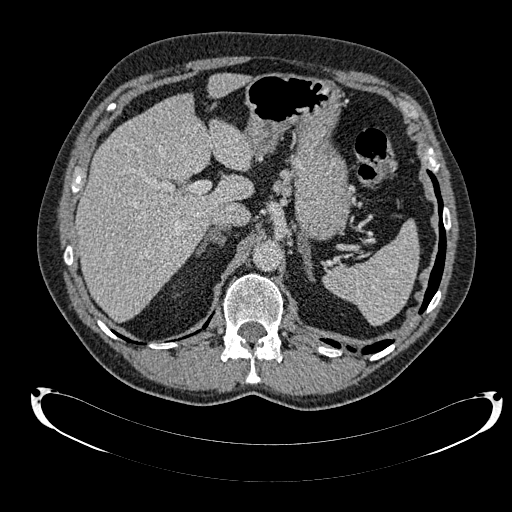
CT image; 512x512; Liver

Segmented structures:
* liver: 208,74,248,97; 77,95,251,320